Slice 113/588; CT scan slice 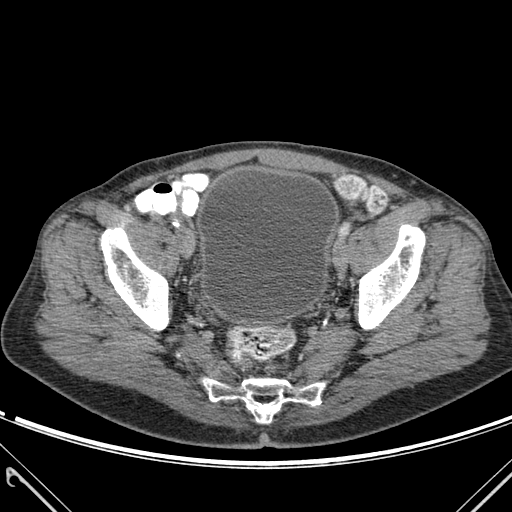 3 bone regions appear at box(203, 378, 324, 422); box(358, 225, 424, 328); box(101, 228, 168, 329). The urinary bladder appears at box(200, 171, 335, 320).